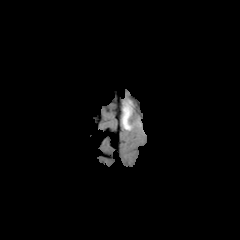
FLAIR MRI.
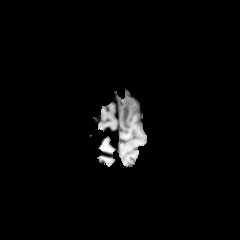
T1-weighted MR.
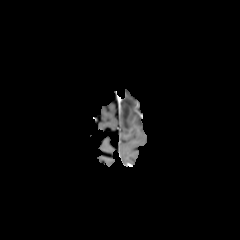
Post-contrast T1-weighted magnetic resonance.
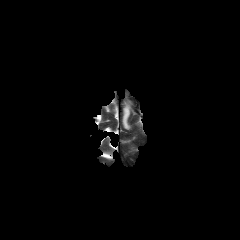
Same slice, T2-weighted magnetic resonance.
Head
{"edema": ["x1=122 y1=100 x2=131 y2=130"]}